FLAIR magnetic resonance.
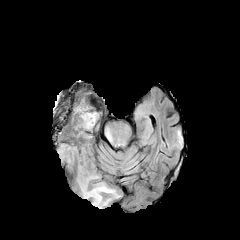
T1-weighted magnetic resonance.
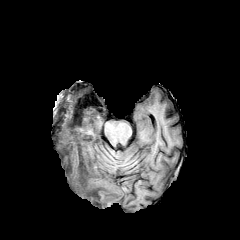
Post-contrast T1-weighted magnetic resonance.
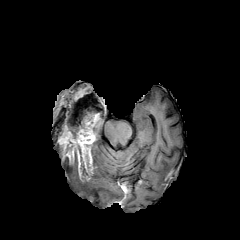
T2-weighted MR image.
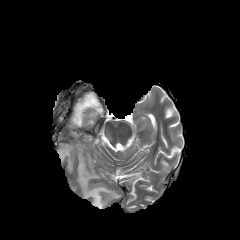
Image size 240x240. Brain.
enhancing_tumor:
  - left=84, top=113, right=99, bottom=129
  - left=58, top=131, right=93, bottom=181
edema:
  - left=64, top=147, right=120, bottom=208
  - left=105, top=130, right=112, bottom=141
  - left=80, top=104, right=95, bottom=119
non-enhancing_tumor_core:
  - left=59, top=104, right=95, bottom=154
  - left=72, top=150, right=78, bottom=165
  - left=80, top=156, right=88, bottom=175